FLAIR magnetic resonance.
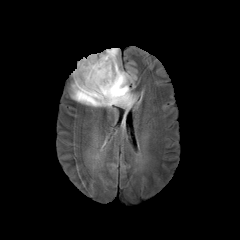
T1-weighted MR image.
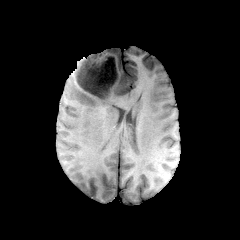
Post-contrast T1-weighted magnetic resonance.
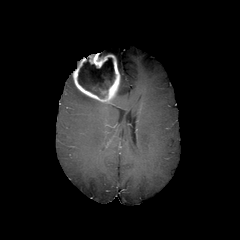
T2-weighted MR image.
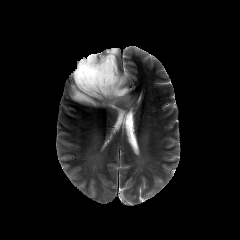
Head.
The edema is bounded by 70:48:138:111. The non-enhancing tumor core lies within 78:57:115:98. The enhancing tumor appears at 73:53:120:103.